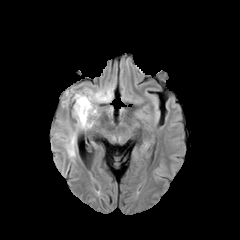
FLAIR MR.
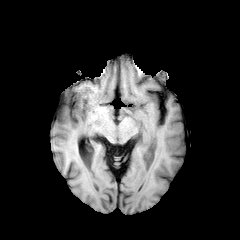
T1-weighted magnetic resonance.
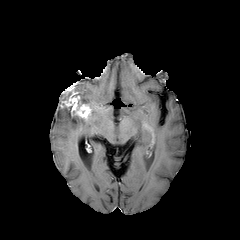
Post-contrast T1-weighted MR.
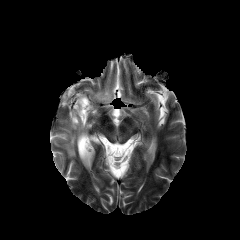
T2-weighted magnetic resonance of the same slice.
Brain
enhancing tumor: region(64, 84, 92, 120) | edema: region(56, 84, 113, 157) | non-enhancing tumor core: region(75, 83, 87, 103)